Brain
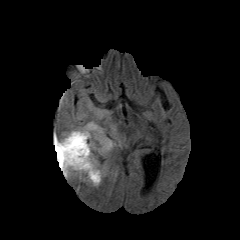
FLAIR MR.
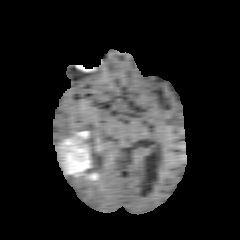
T1-weighted MR of the same slice.
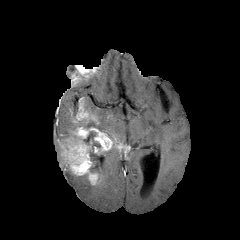
Post-contrast T1-weighted magnetic resonance.
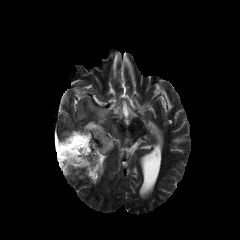
T2-weighted MR image.
non-enhancing tumor core: l=83, t=131, r=95, b=143; l=83, t=123, r=101, b=130; l=89, t=144, r=105, b=173; l=55, t=138, r=63, b=164 | edema: l=90, t=152, r=96, b=164; l=103, t=144, r=121, b=157; l=98, t=158, r=108, b=180; l=65, t=171, r=100, b=186; l=62, t=128, r=75, b=139; l=84, t=104, r=108, b=131 | enhancing tumor: l=57, t=126, r=121, b=184